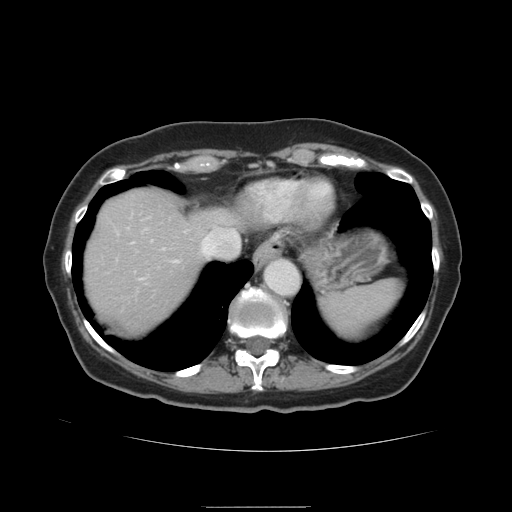 Abdomen; CT; 512x512 px

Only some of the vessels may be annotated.
Annotated regions:
* hepatic vessel: 201, 241, 204, 253